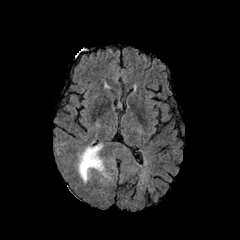
FLAIR MR image.
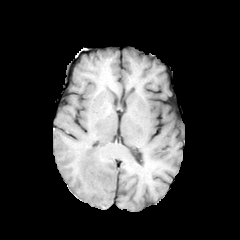
Same slice, T1-weighted magnetic resonance.
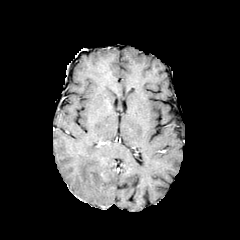
Post-contrast T1-weighted MRI.
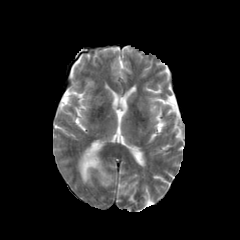
T2-weighted MRI of the same slice.
Brain
{"edema": ["box(78, 144, 103, 183)"]}